FLAIR MR image.
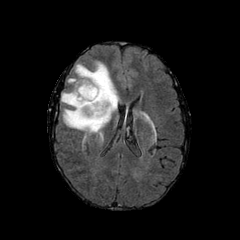
T1-weighted MR.
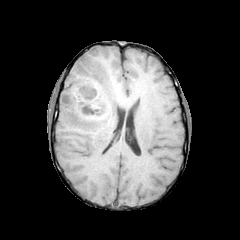
Post-contrast T1-weighted MR.
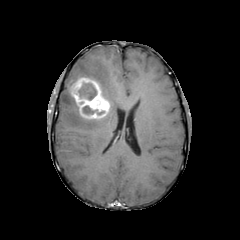
T2-weighted MR image.
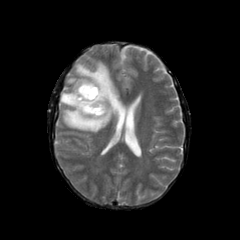
240x240 px. Head.
Non-enhancing tumor core: bounding box x1=83, y1=105, x2=104, y2=119; x1=78, y1=83, x2=96, y2=100.
Enhancing tumor: bounding box x1=71, y1=77, x2=109, y2=118.
Edema: bounding box x1=61, y1=62, x2=118, y2=132.